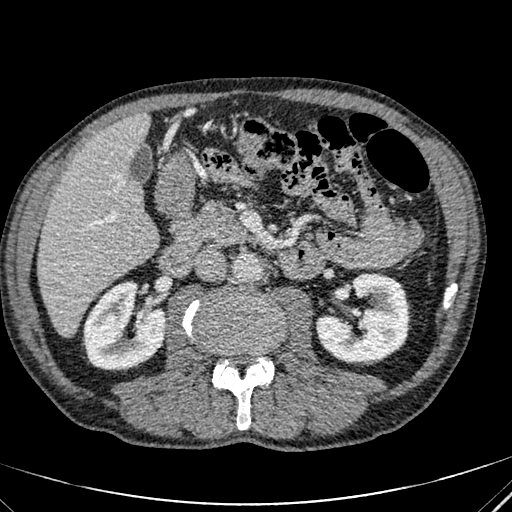

CT scan slice
{
  "kidney": [
    "317,274,407,361",
    "84,283,164,368"
  ],
  "liver": [
    "38,112,157,336"
  ]
}